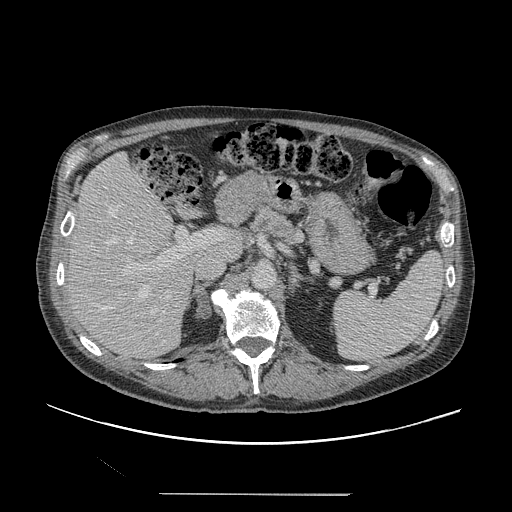 Image size 512x512; CT slice
The pancreas lies within 248:204:307:247.